CT image; Image width 385 mm; 512x512 px 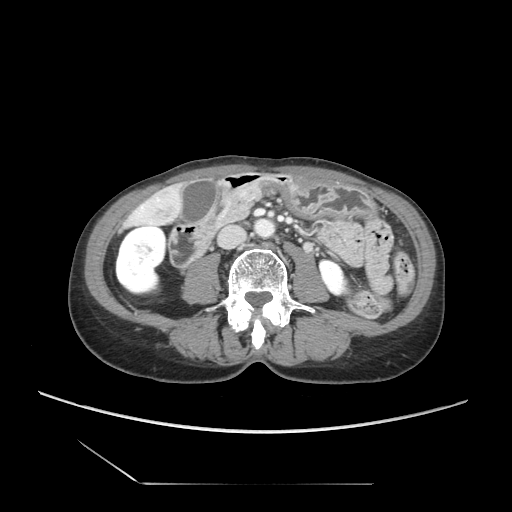 The pancreas lies within <bbox>226, 187, 260, 222</bbox>.